Slice index 402; CT scan slice

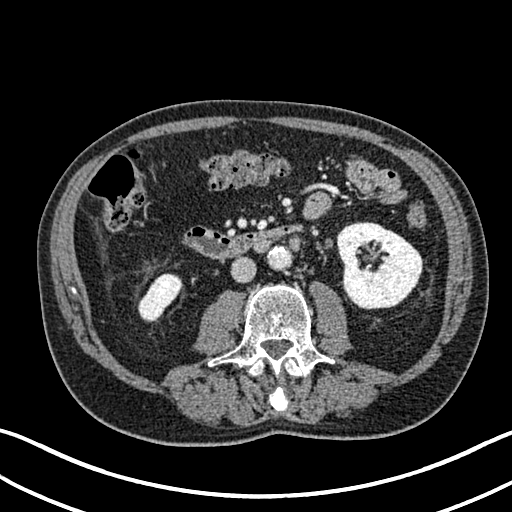

kidney:
  - bbox(338, 223, 421, 308)
  - bbox(139, 274, 180, 320)